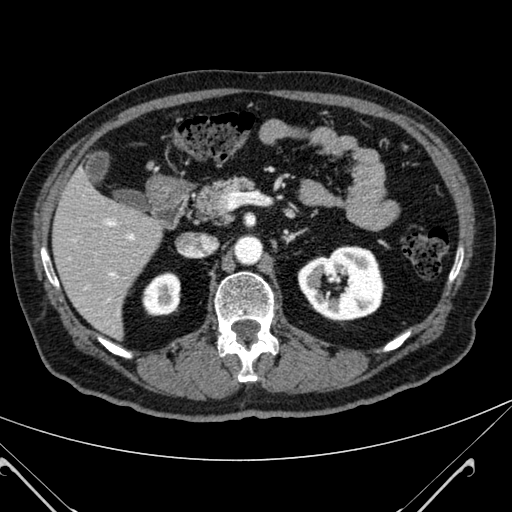
Computed tomography. 512x512. Abdomen. {
  "kidney": [
    "x1=299, y1=247, x2=382, y2=319",
    "x1=144, y1=274, x2=179, y2=313"
  ],
  "liver": [
    "x1=50, y1=179, x2=160, y2=338"
  ]
}